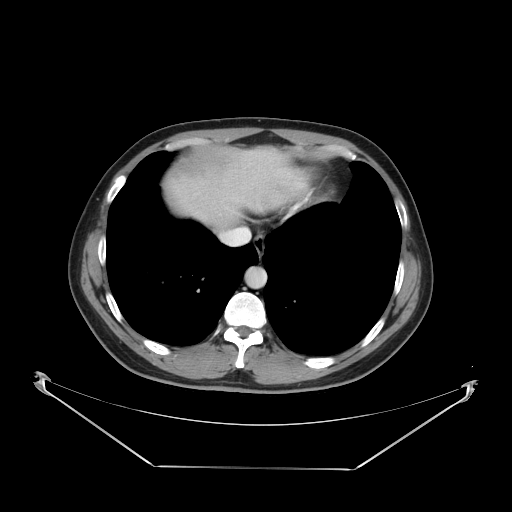

CT scan slice, 512x512 px

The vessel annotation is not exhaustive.
{
  "hepatic_vessel": [
    "bbox=[223, 232, 231, 235]"
  ]
}